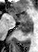

Hippocampus | 38x52 | MRI slice
<segmentation>
  <posterior_hippocampus>(left=18, top=23, right=32, bottom=35)</posterior_hippocampus>
  <anterior_hippocampus>(left=7, top=11, right=31, bottom=22)</anterior_hippocampus>
</segmentation>